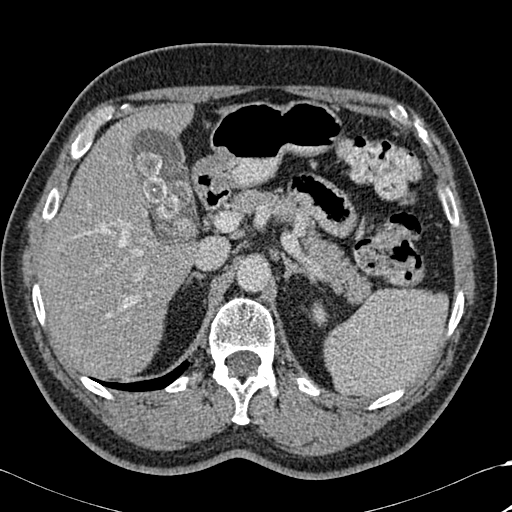
CT image. Liver. Image size 512x512.
Annotated regions:
• bone: (71,120,97,157), (43,189,59,219), (370,390,402,408), (449,292,463,333), (441,190,458,225), (209,298,275,424), (297,378,319,395), (33,285,44,323), (81,377,111,398), (166,377,187,392)
• liver: (123,105,189,136), (38,124,193,381)
• lung: (96,360,189,391)